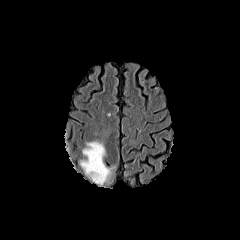
FLAIR MR.
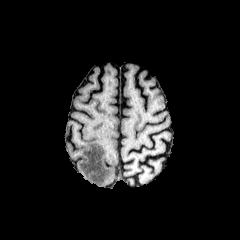
Same slice, T1-weighted magnetic resonance.
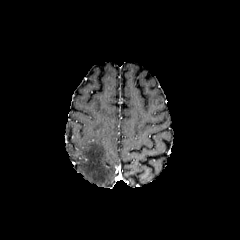
Same slice, post-contrast T1-weighted MRI.
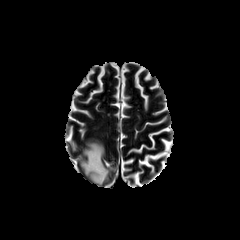
T2-weighted magnetic resonance.
240x240 px | Brain
Edema = [80, 142, 113, 183].